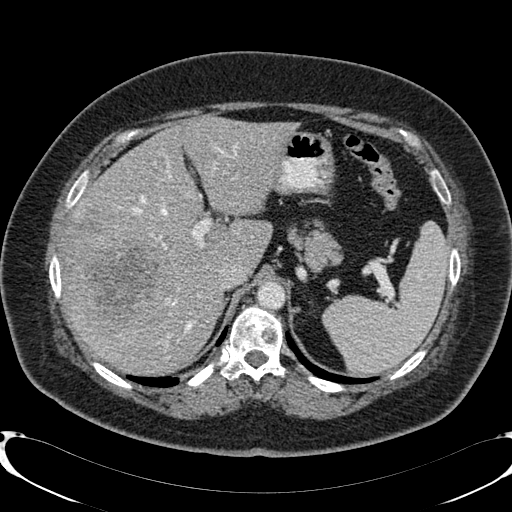 Computed tomography
Liver lesion — bbox=[67, 209, 170, 331].
Liver — bbox=[63, 116, 297, 371].